CT image. Abdomen. Slice 16/37.
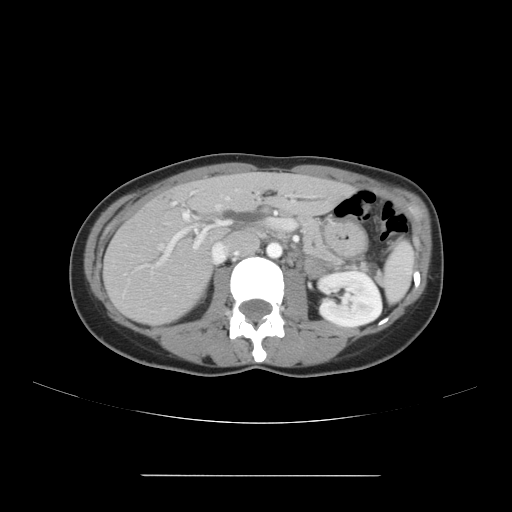

The pancreas is located at x1=297 y1=213 x2=345 y2=267.